FLAIR MR.
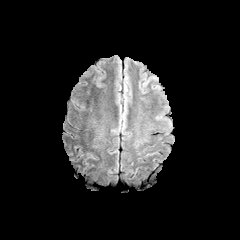
T1-weighted MR.
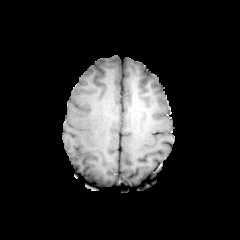
Post-contrast T1-weighted MR.
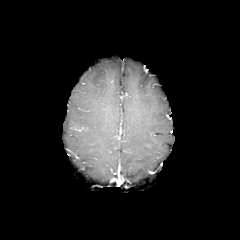
T2-weighted MR image.
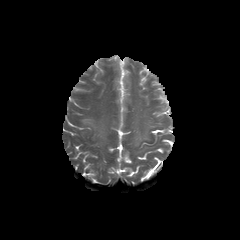
Edema at [74, 120, 94, 139].